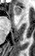 Magnetic resonance | 35x56
Anterior hippocampus: [x1=15, y1=6, x2=21, y2=14].